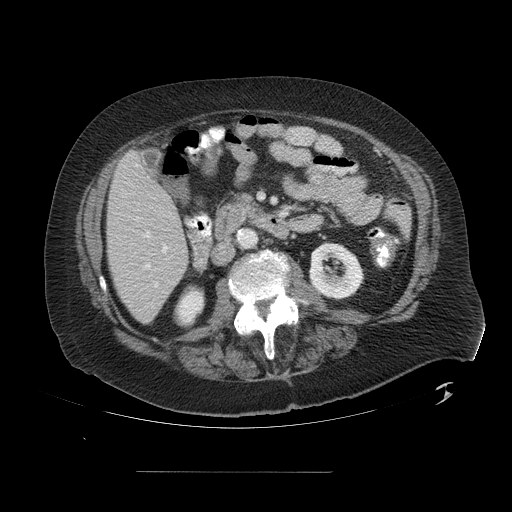 CT slice
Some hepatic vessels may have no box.
{"hepatic_vessel": ["[135, 164, 140, 166]", "[145, 264, 150, 268]", "[144, 230, 149, 237]", "[154, 282, 157, 286]", "[162, 245, 166, 252]"]}